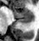
MRI slice
The posterior hippocampus appears at (left=17, top=19, right=31, bottom=23). The anterior hippocampus is bounded by (left=14, top=10, right=32, bottom=18).